Slice 71 of 155
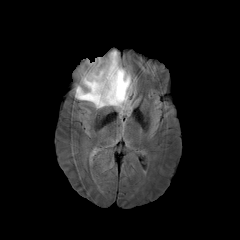
FLAIR MR image.
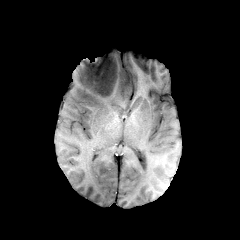
T1-weighted MR of the same slice.
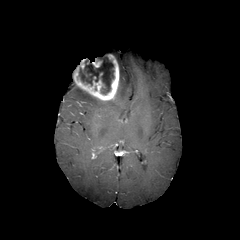
Post-contrast T1-weighted MR.
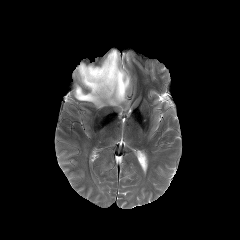
T2-weighted MR of the same slice.
The non-enhancing tumor core appears at [78, 53, 114, 94]. The enhancing tumor is located at [73, 54, 119, 102]. The edema lies within [73, 49, 135, 117].